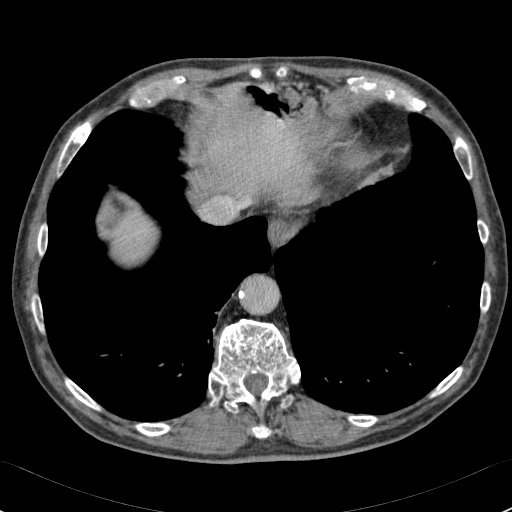

Computed tomography | 512x512 px

Liver: bounding box <bbox>114, 216, 147, 247</bbox>.